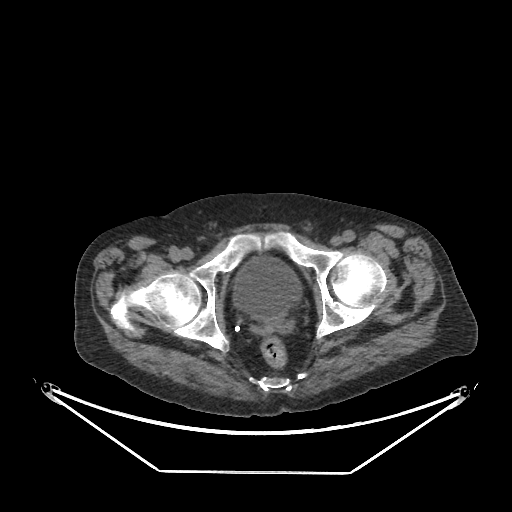 CT slice. Lower abdomen. 512x512 px.

* urinary bladder: {"x1": 232, "y1": 252, "x2": 302, "y2": 341}